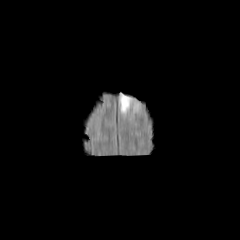
FLAIR MR image.
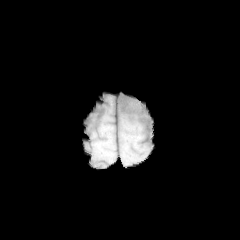
T1-weighted MR image.
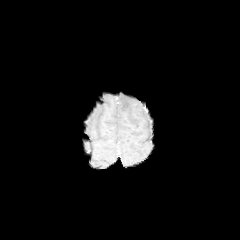
Same slice, post-contrast T1-weighted MR.
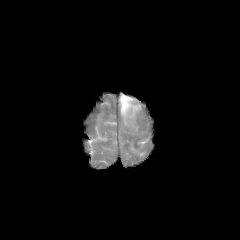
T2-weighted MR image.
240x240
The edema is located at 120, 94, 140, 115.